Head, 240x240 px, Slice index 64
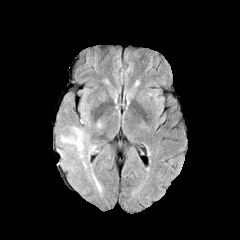
FLAIR magnetic resonance.
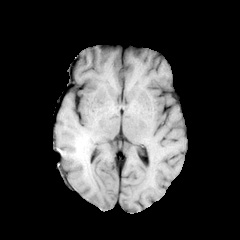
T1-weighted MR of the same slice.
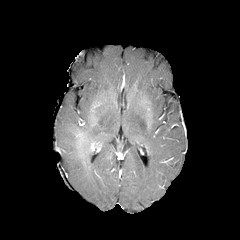
Post-contrast T1-weighted MR of the same slice.
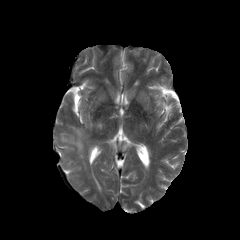
T2-weighted MRI.
The edema lies within left=59, top=126, right=96, bottom=165.